FLAIR MR.
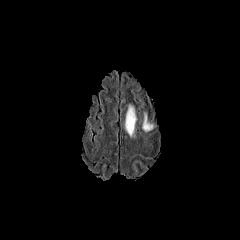
T1-weighted MR image.
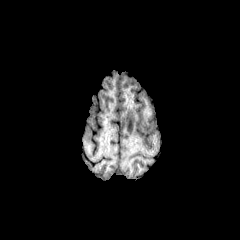
Post-contrast T1-weighted magnetic resonance.
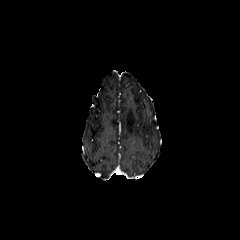
T2-weighted MR image.
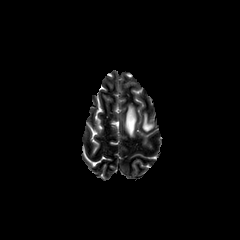
Segmented structures:
- edema: <bbox>124, 107, 136, 135</bbox>, <bbox>142, 122, 149, 130</bbox>